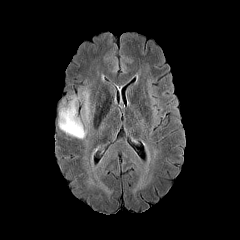
FLAIR MR image.
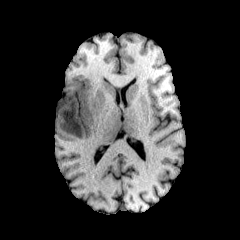
Same slice, T1-weighted MR image.
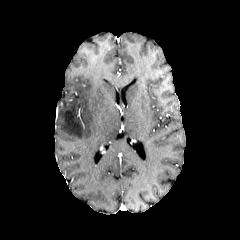
Post-contrast T1-weighted MR.
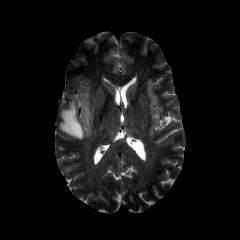
T2-weighted MR image.
Head, 240x240
Edema: bbox=[57, 87, 90, 139].